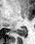 MRI slice | Hippocampus

posterior_hippocampus:
  - bbox(13, 27, 27, 35)